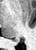 Hippocampus | Magnetic resonance | 36x50 px
Posterior hippocampus at (14,40,15,41).